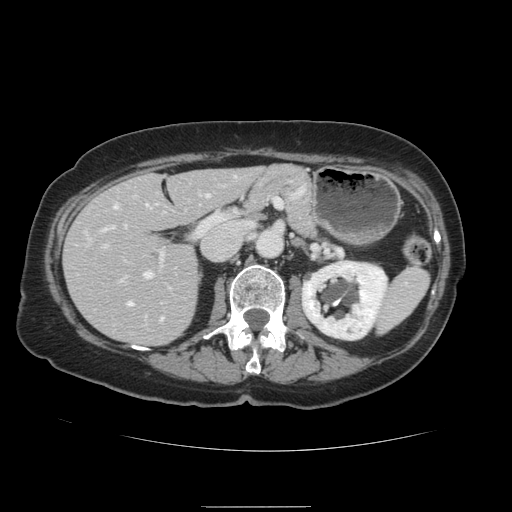
Liver; CT image
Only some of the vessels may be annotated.
Annotated regions:
• hepatic vessel: (86,235,88,239), (102,244,106,247), (160,317,162,320), (202,194,208,197), (160,253,162,266), (119,280,122,281), (113,205,117,208), (145,204,150,208), (101,226,113,231), (127,302,131,306), (143,272,150,278)